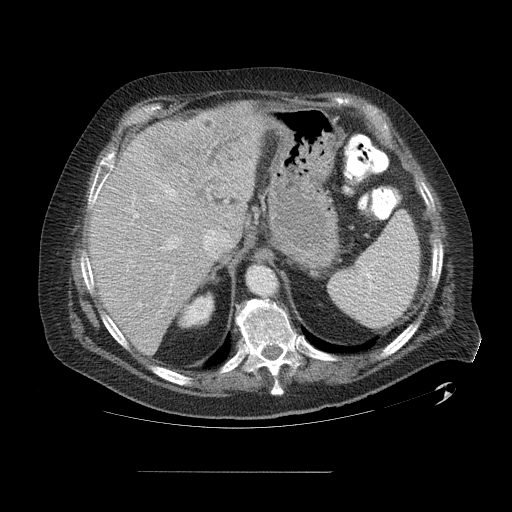 CT slice.
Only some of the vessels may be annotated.
hepatic vessel: [133, 210, 138, 217], [166, 189, 174, 199], [168, 290, 170, 291], [161, 234, 182, 249], [208, 195, 209, 198], [171, 272, 175, 279] | liver tumor: [145, 115, 249, 198]